Slice 14 of 39. MRI.
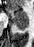
anterior_hippocampus:
  - l=7, t=9, r=27, b=21
posterior_hippocampus:
  - l=13, t=22, r=27, b=30